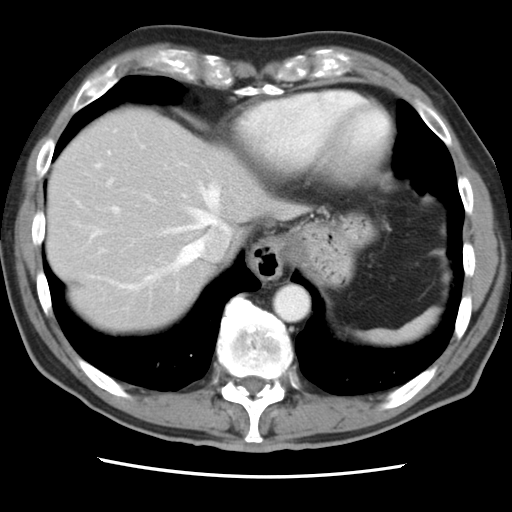
Liver. 512x512. CT image.

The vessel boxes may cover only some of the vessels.
13 hepatic vessel regions are bounded by left=92, top=230, right=98, bottom=236; left=183, top=194, right=184, bottom=196; left=145, top=277, right=150, bottom=281; left=203, top=187, right=219, bottom=207; left=120, top=284, right=135, bottom=289; left=177, top=287, right=178, bottom=288; left=100, top=249, right=105, bottom=251; left=113, top=207, right=118, bottom=212; left=147, top=196, right=150, bottom=197; left=97, top=164, right=100, bottom=166; left=108, top=180, right=111, bottom=184; left=179, top=224, right=199, bottom=229; left=180, top=240, right=198, bottom=254.